FLAIR MR.
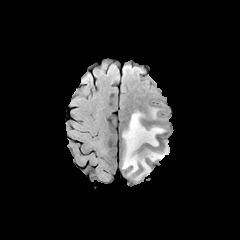
T1-weighted MR image.
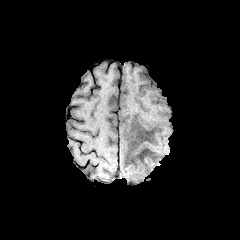
Post-contrast T1-weighted MR.
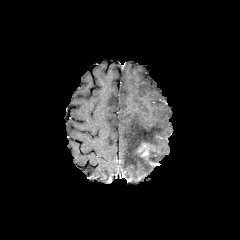
T2-weighted MR image.
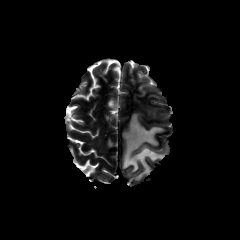
240x240 px
2 edema regions appear at box(123, 113, 163, 177); box(148, 151, 166, 161). The enhancing tumor appears at box(138, 144, 149, 159).